Field of view 240 mm wide, 1.00 mm slice spacing, Head
FLAIR magnetic resonance.
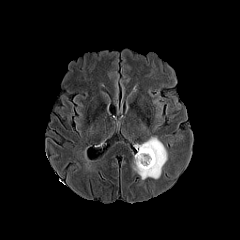
T1-weighted magnetic resonance.
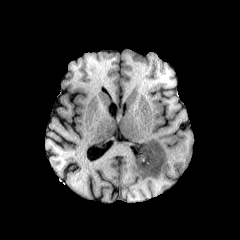
Post-contrast T1-weighted MRI.
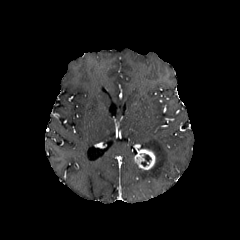
T2-weighted MR image.
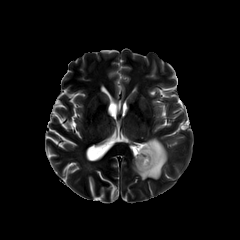
Non-enhancing tumor core at rect(141, 153, 151, 166).
Enhancing tumor at rect(135, 149, 154, 169).
Edema at rect(134, 138, 167, 179).